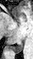

MRI slice | Image size 33x59 | Hippocampus
Posterior hippocampus = bbox(10, 41, 23, 53).